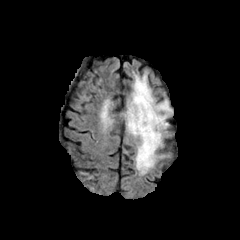
FLAIR MR image.
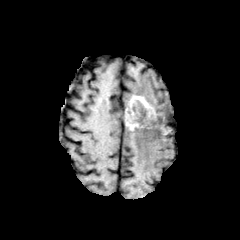
T1-weighted MR of the same slice.
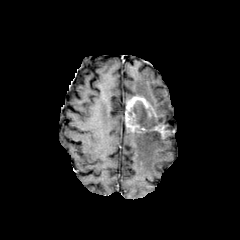
Post-contrast T1-weighted magnetic resonance.
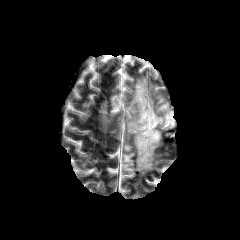
Same slice, T2-weighted MR.
240x240 px, Head
enhancing_tumor:
  - x1=153, y1=124, x2=167, y2=133
  - x1=126, y1=96, x2=153, y2=131
non-enhancing_tumor_core:
  - x1=161, y1=124, x2=169, y2=136
  - x1=130, y1=101, x2=167, y2=133
edema:
  - x1=127, y1=126, x2=170, y2=174
  - x1=135, y1=105, x2=152, y2=125
  - x1=128, y1=72, x2=172, y2=123